Slice 62 of 155 | Head
FLAIR MR image.
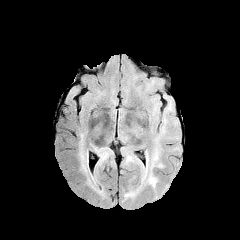
T1-weighted MR image.
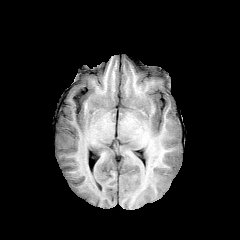
Post-contrast T1-weighted MR image.
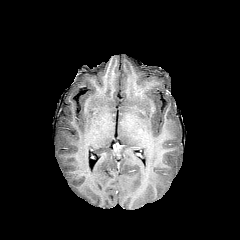
T2-weighted MRI.
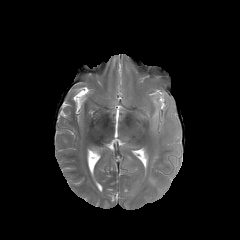
edema: {"x1": 93, "y1": 147, "x2": 107, "y2": 171}, {"x1": 80, "y1": 142, "x2": 87, "y2": 173}